Magnetic resonance. Heart. Field of view 400x400 mm. 320x320.
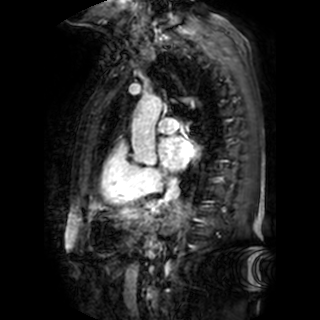
The left atrium lies within 158,137,200,171.